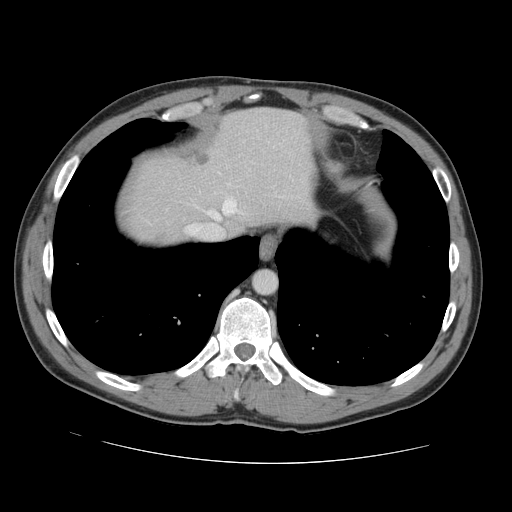

Abdomen; CT

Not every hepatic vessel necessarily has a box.
{"hepatic_vessel": ["[211,223,214,224]", "[217,172,219,173]", "[202,210,220,219]", "[222,199,244,214]", "[193,204,196,206]", "[273,192,290,198]", "[191,224,195,226]"]}